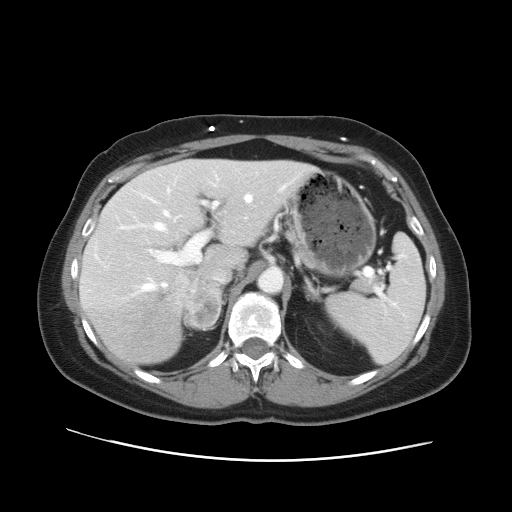
Liver. CT scan slice.
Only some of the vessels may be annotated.
Hepatic vessel = l=147, t=232, r=208, b=265; l=202, t=202, r=205, b=203; l=166, t=185, r=172, b=194; l=162, t=283, r=165, b=286; l=212, t=201, r=218, b=206; l=246, t=194, r=253, b=201; l=117, t=210, r=167, b=231; l=162, t=208, r=177, b=219; l=133, t=191, r=159, b=203.
Liver tumor = l=166, t=272, r=217, b=327.